Slice index 338. 512x512 px. Image width 434 mm. CT scan slice. 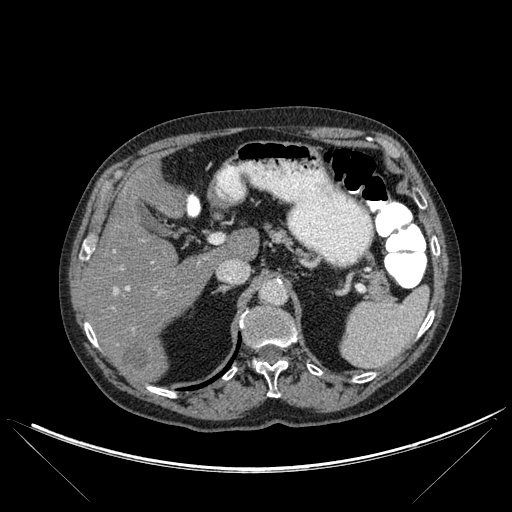
<segmentation>
  <focal_liver_lesion>box(122, 343, 147, 369); box(113, 199, 132, 221)</focal_liver_lesion>
  <lung>box(184, 357, 233, 390)</lung>
  <bone>box(307, 364, 322, 375); box(147, 386, 175, 397); box(253, 359, 287, 397); box(431, 237, 439, 255); box(84, 322, 97, 346); box(239, 307, 296, 347); box(223, 367, 236, 379); box(353, 372, 375, 382); box(418, 311, 433, 336)</bone>
  <liver>box(85, 164, 216, 381); box(212, 228, 259, 263)</liver>
</segmentation>